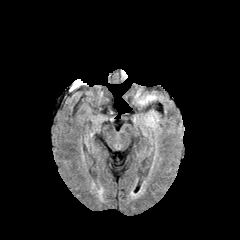
FLAIR MRI.
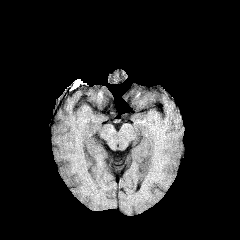
T1-weighted MR image of the same slice.
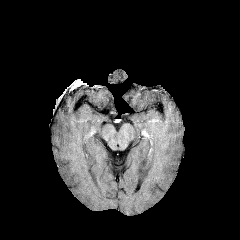
Post-contrast T1-weighted MR of the same slice.
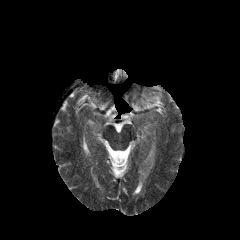
T2-weighted MR.
Edema = (140,95,155,103).